Brain, Field of view 240 mm wide, 1.00 mm slice spacing, Slice index 77
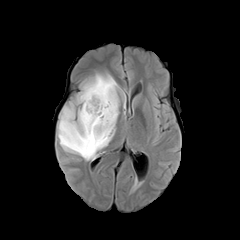
FLAIR magnetic resonance.
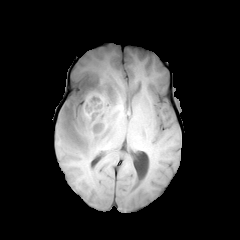
T1-weighted magnetic resonance of the same slice.
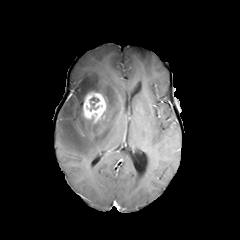
Post-contrast T1-weighted magnetic resonance.
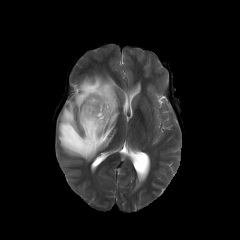
T2-weighted magnetic resonance.
The enhancing tumor is at (83, 93, 105, 122). The non-enhancing tumor core lies within (89, 96, 99, 111). The edema appears at (55, 73, 126, 161).